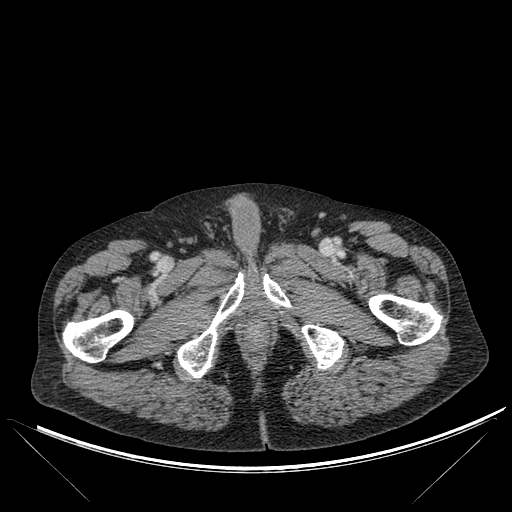
512x512 px; CT slice

Bone = left=177, top=273, right=244, bottom=378; left=302, top=325, right=343, bottom=369; left=62, top=310, right=133, bottom=362; left=263, top=274, right=290, bottom=307; left=369, top=294, right=441, bottom=345.